CT image, Slice index 571

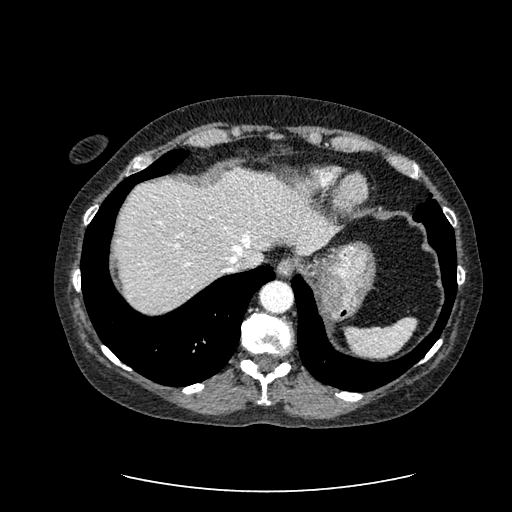 Liver at x1=116, y1=170, x2=342, y2=312.